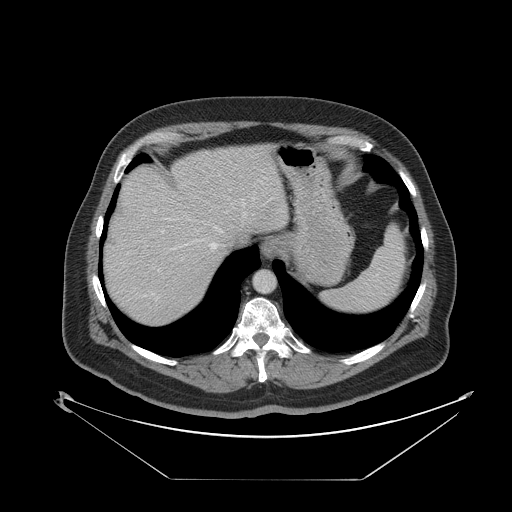 CT scan slice

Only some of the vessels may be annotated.
8 hepatic vessel regions are located at 172,247,175,249; 154,209,156,212; 218,229,222,232; 195,240,198,240; 167,218,171,220; 214,226,216,228; 211,241,224,248; 243,212,246,216.